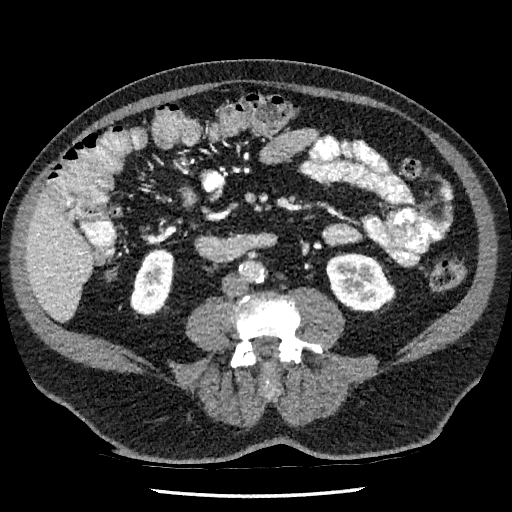

512x512 px, CT slice
Kidney — x1=327, y1=254, x2=393, y2=310; x1=131, y1=251, x2=172, y2=313.
Liver — x1=26, y1=191, x2=92, y2=320.